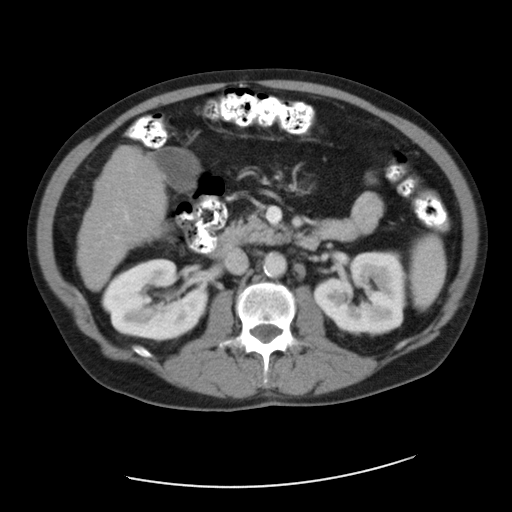 CT image; Abdomen
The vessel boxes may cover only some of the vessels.
Findings:
- hepatic vessel: l=125, t=213, r=128, b=219